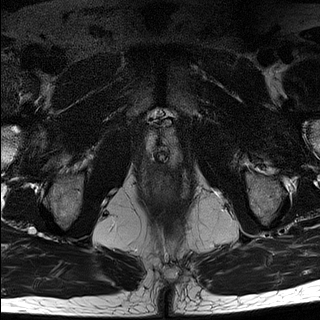
T2-weighted magnetic resonance.
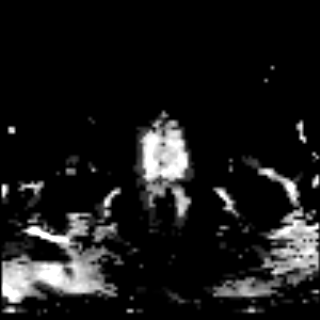
ADC magnetic resonance of the same slice.
Prostate.
<segmentation>
  <prostate_transition_zone>region(153, 131, 170, 161)</prostate_transition_zone>
  <prostate_peripheral_zone>region(146, 132, 180, 163)</prostate_peripheral_zone>
</segmentation>